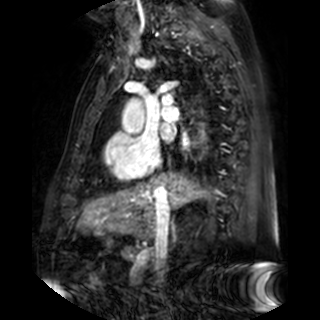
Cardiac | MRI
The left atrium is bounded by 162:126:171:139.